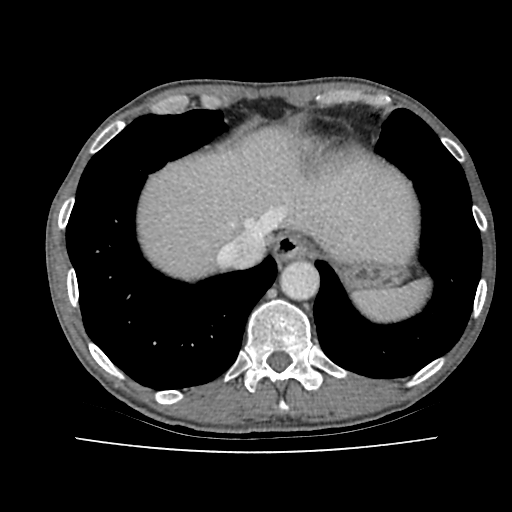 512x512 px | CT

The liver is located at 138, 130, 419, 278.